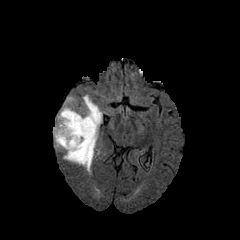
FLAIR MR image.
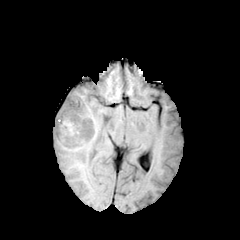
Same slice, T1-weighted MR.
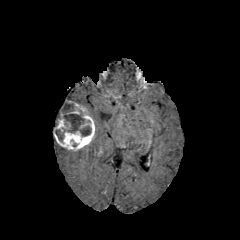
Post-contrast T1-weighted MRI of the same slice.
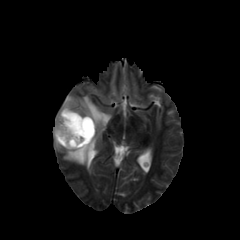
T2-weighted MR.
Head
Enhancing tumor: bounding box 53,99,94,150.
Edema: bounding box 55,102,65,121; 54,94,104,175.
Non-enhancing tumor core: bounding box 56,103,91,143.